CT

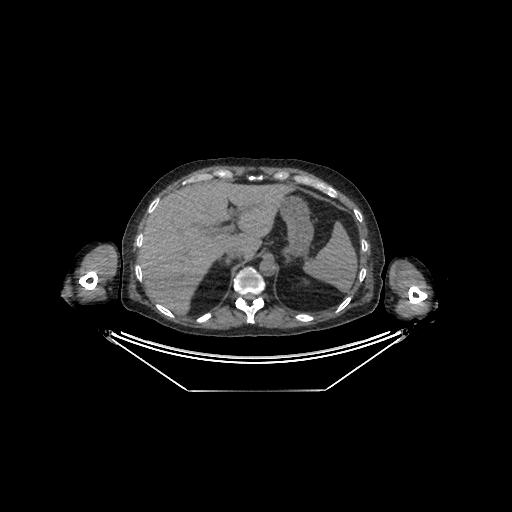 • liver: (x1=137, y1=177, x2=291, y2=314)